240x240
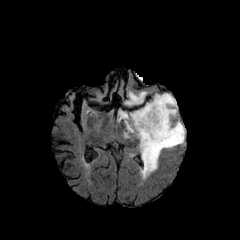
FLAIR MR image.
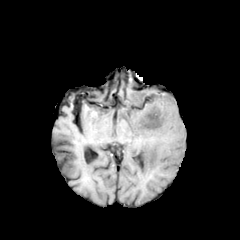
T1-weighted MR image of the same slice.
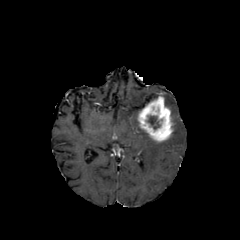
Post-contrast T1-weighted MR image of the same slice.
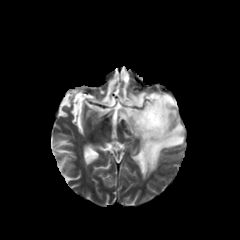
T2-weighted MRI of the same slice.
{
  "non-enhancing_tumor_core": [
    {"x1": 148, "y1": 117, "x2": 156, "y2": 124}
  ],
  "edema": [
    {"x1": 116, "y1": 93, "x2": 184, "y2": 179},
    {"x1": 123, "y1": 90, "x2": 147, "y2": 107}
  ],
  "enhancing_tumor": [
    {"x1": 136, "y1": 94, "x2": 172, "y2": 143}
  ]
}